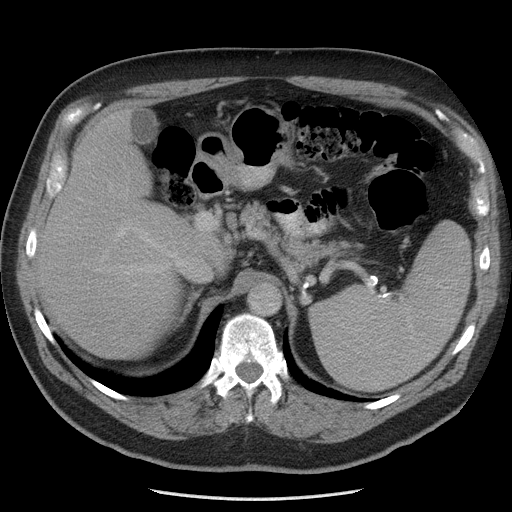 CT slice | Abdomen | 512x512

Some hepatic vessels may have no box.
8 hepatic vessel regions are bounded by (141, 229, 170, 251), (134, 228, 136, 229), (166, 251, 204, 277), (125, 270, 128, 274), (198, 214, 202, 231), (128, 262, 169, 272), (124, 220, 131, 225), (117, 227, 128, 236).